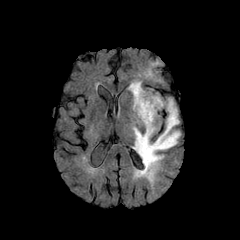
FLAIR MR.
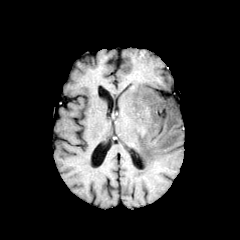
T1-weighted magnetic resonance.
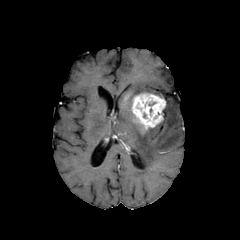
Post-contrast T1-weighted MRI.
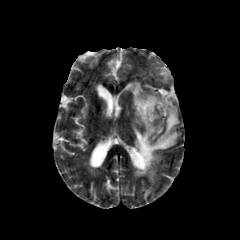
T2-weighted MR image.
240x240 px
Enhancing tumor: left=132, top=92, right=166, bottom=130.
Edema: left=127, top=81, right=146, bottom=98; left=132, top=97, right=180, bottom=181.